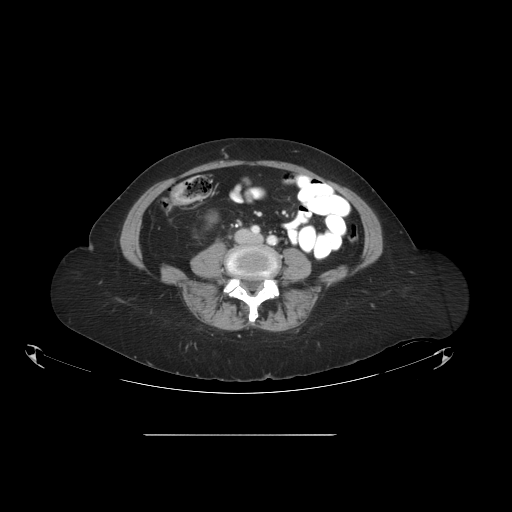

Image size 512x512; CT
colon tumor: x1=170, y1=175, x2=210, y2=205